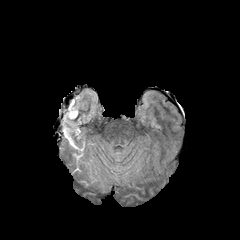
FLAIR MR.
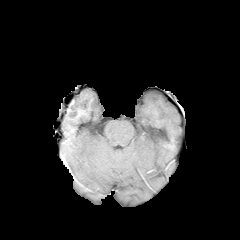
T1-weighted MR.
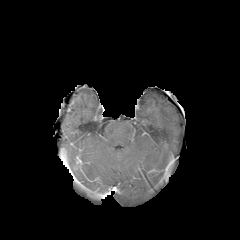
Same slice, post-contrast T1-weighted MR.
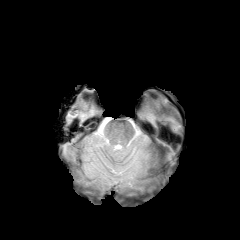
Same slice, T2-weighted magnetic resonance.
240x240 px
Edema = bbox(63, 102, 89, 123); bbox(115, 149, 130, 159); bbox(63, 125, 78, 149); bbox(98, 147, 143, 175); bbox(77, 141, 103, 172).